CT; Slice index 339; 512x512 px
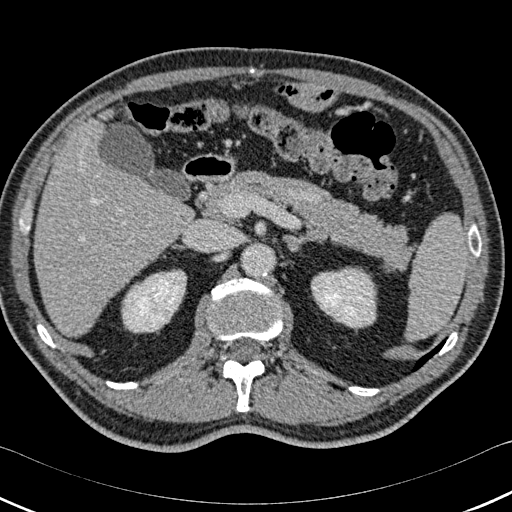

Lung at x1=403, y1=337, x2=447, y2=375.
Bone at x1=349, y1=387, x2=378, y2=395; x1=37, y1=325, x2=54, y2=347; x1=439, y1=333, x2=456, y2=354; x1=208, y1=278, x2=282, y2=341; x1=20, y1=220, x2=29, y2=230; x1=106, y1=381, x2=136, y2=388; x1=223, y1=360, x2=264, y2=411; x1=469, y1=225, x2=480, y2=255.
Kidney at x1=122, y1=271, x2=185, y2=331; x1=312, y1=269, x2=374, y2=326.
Liver at x1=34, y1=120, x2=193, y2=335.